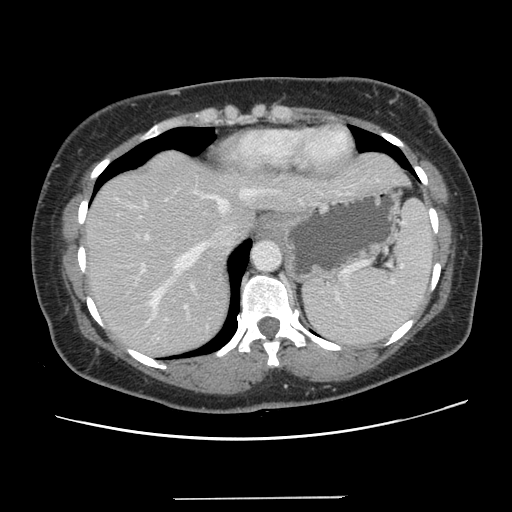
512x512 px | CT scan slice
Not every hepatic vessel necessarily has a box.
10 hepatic vessel regions are located at (x1=147, y1=320, x2=149, y2=322), (x1=204, y1=195, x2=227, y2=211), (x1=241, y1=189, x2=257, y2=197), (x1=191, y1=285, x2=193, y2=289), (x1=141, y1=263, x2=144, y2=272), (x1=184, y1=305, x2=187, y2=307), (x1=145, y1=235, x2=148, y2=239), (x1=165, y1=199, x2=167, y2=201), (x1=175, y1=244, x2=205, y2=270), (x1=148, y1=286, x2=165, y2=311).